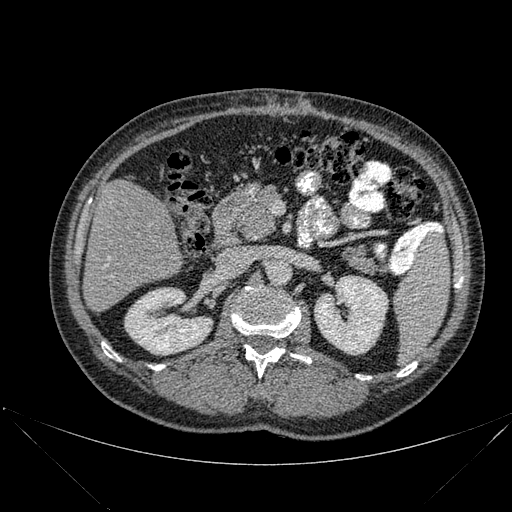

CT scan slice. 512x512 px.

- bone: (x1=356, y1=374, x2=371, y2=380), (x1=101, y1=342, x2=120, y2=360), (x1=231, y1=286, x2=300, y2=337), (x1=397, y1=362, x2=416, y2=376), (x1=151, y1=365, x2=164, y2=370), (x1=245, y1=345, x2=286, y2=377), (x1=290, y1=353, x2=311, y2=363)
- liver: (x1=83, y1=180, x2=182, y2=311)
- kidney: (x1=125, y1=288, x2=212, y2=354), (x1=314, y1=276, x2=388, y2=354)